Slice index 26; CT scan slice 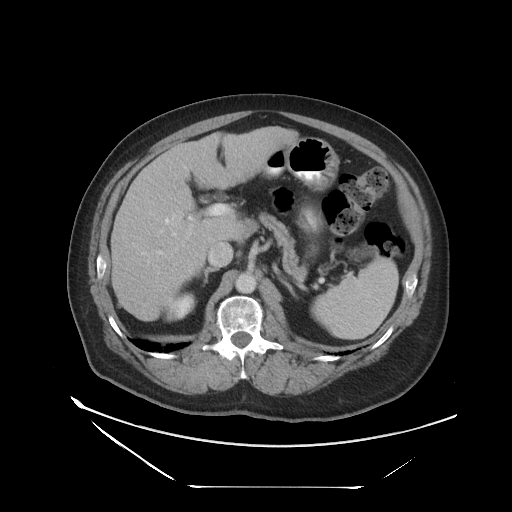 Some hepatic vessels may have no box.
Hepatic vessel at (x1=174, y1=233, x2=175, y2=235), (x1=166, y1=217, x2=173, y2=223).